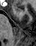 MRI
anterior_hippocampus:
  - bbox(16, 10, 18, 11)